CT slice, Slice index 8 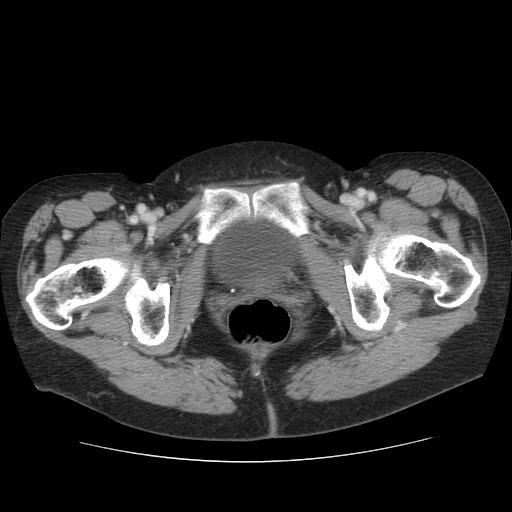

3 bone regions are located at box(194, 186, 309, 243); box(25, 254, 174, 351); box(341, 221, 479, 337).